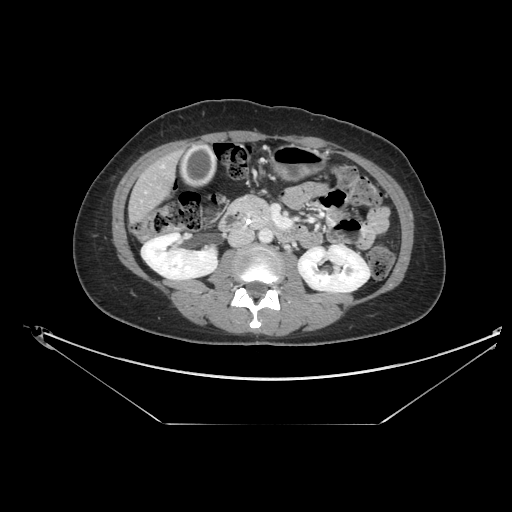 CT

pancreas:
  - bbox(233, 195, 271, 227)